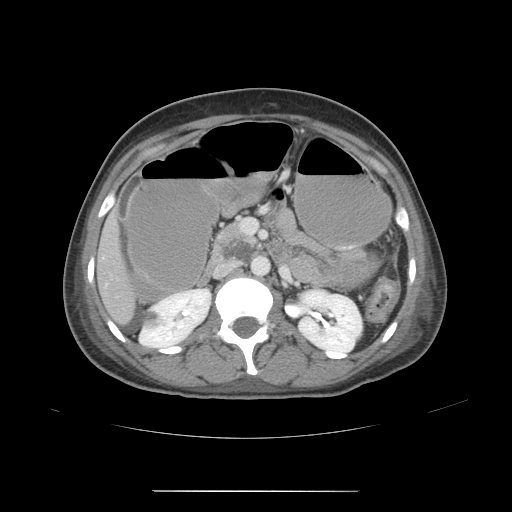
CT.
The colon tumor is located at bbox=[367, 282, 397, 322].